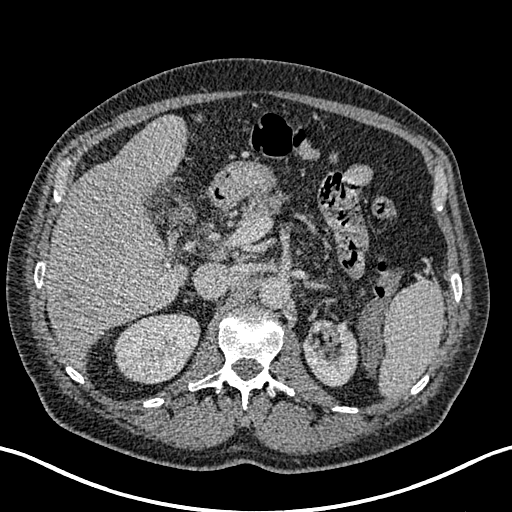

Computed tomography.
liver_lesion:
  - [x1=54, y1=282, x2=82, y2=322]
  - [x1=89, y1=311, x2=97, y2=321]
kidney:
  - [x1=115, y1=315, x2=199, y2=382]
  - [x1=304, y1=322, x2=356, y2=385]
liver:
  - [x1=46, y1=116, x2=188, y2=371]